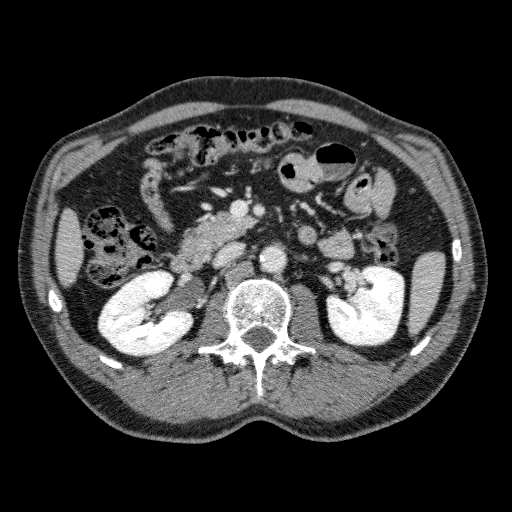

CT slice.
• liver: x1=56, y1=209, x2=82, y2=284
• kidney: x1=327, y1=266, x2=403, y2=344; x1=99, y1=271, x2=192, y2=354